Slice 74 of 155; Head
FLAIR magnetic resonance.
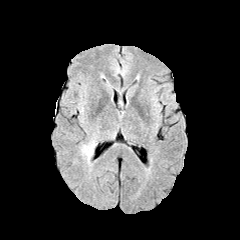
T1-weighted MR.
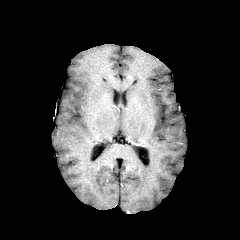
Post-contrast T1-weighted MR.
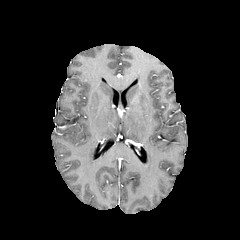
T2-weighted MR image.
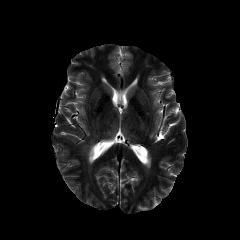
Edema — x1=82, y1=138, x2=97, y2=165.